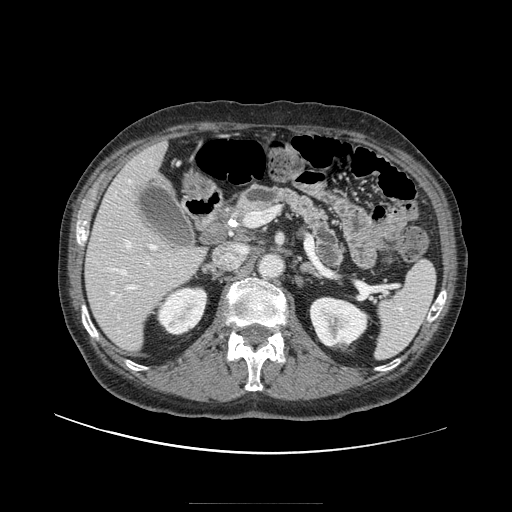

Computed tomography.

<segmentation>
  <pancreas>bbox(235, 186, 345, 274)</pancreas>
</segmentation>